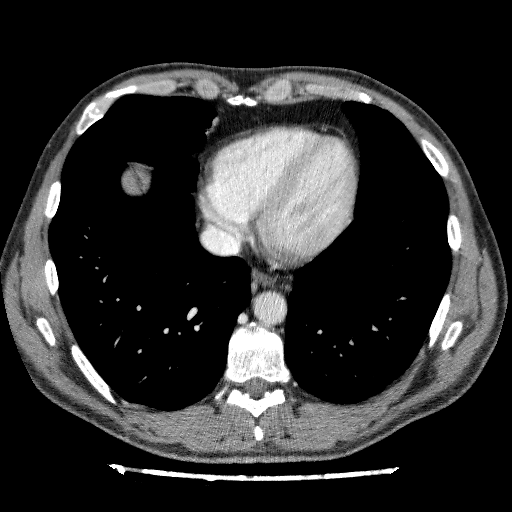
CT slice
- liver: [122, 169, 144, 194]